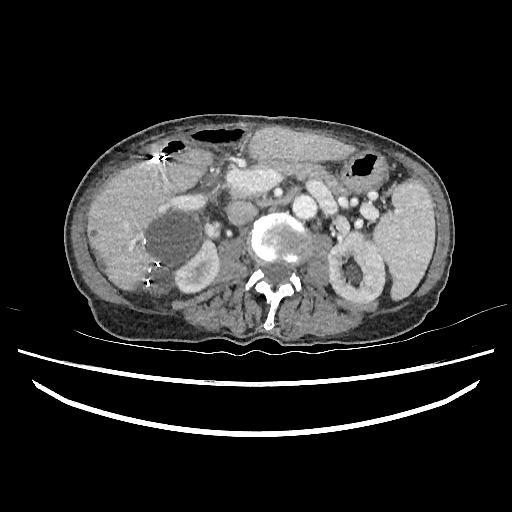

CT image; Liver
Segmented structures:
* liver: <box>88,149,212,291</box>, <box>248,127,354,162</box>
* liver lesion: <box>144,210,202,295</box>, <box>95,254,103,267</box>
* kidney: <box>328,231,384,303</box>, <box>205,223,218,237</box>, <box>175,240,219,292</box>